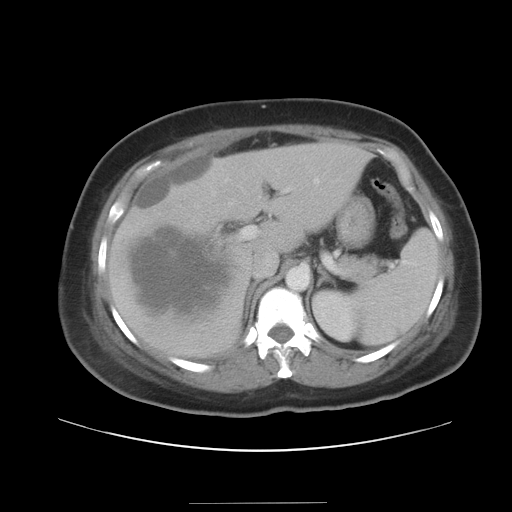

Computed tomography
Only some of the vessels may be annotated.
hepatic vessel: bbox=[239, 226, 259, 239] | liver tumor: bbox=[132, 229, 229, 315]